Slice 92 of 155. Head.
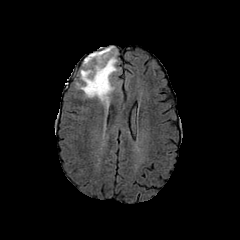
FLAIR MR image.
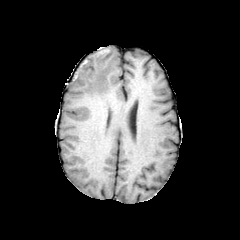
T1-weighted MRI.
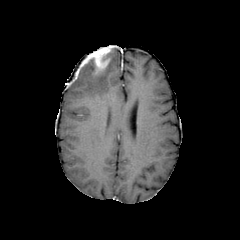
Post-contrast T1-weighted MR of the same slice.
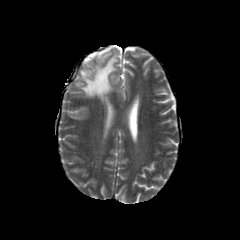
T2-weighted MR.
<segmentation>
  <edema>rect(75, 49, 118, 110)</edema>
  <non-enhancing_tumor_core>rect(86, 59, 108, 76)</non-enhancing_tumor_core>
  <enhancing_tumor>rect(82, 46, 113, 73)</enhancing_tumor>
</segmentation>